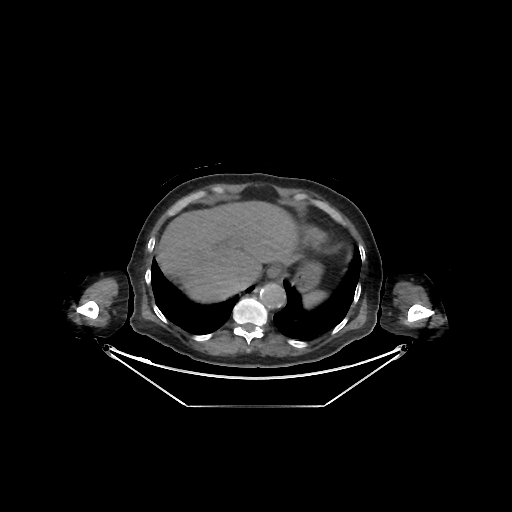
CT slice
3 lung regions appear at x1=245 y1=285 x2=255 y2=292, x1=273 y1=244 x2=361 y2=340, x1=151 y1=258 x2=239 y2=334. 11 bone regions appear at x1=148 y1=238 x2=154 y2=250, x1=194 y1=334 x2=211 y2=340, x1=145 y1=269 x2=150 y2=283, x1=354 y1=286 x2=360 y2=301, x1=154 y1=306 x2=166 y2=322, x1=407 y1=304 x2=433 y2=321, x1=288 y1=340 x2=305 y2=347, x1=234 y1=299 x2=266 y2=343, x1=359 y1=246 x2=364 y2=259, x1=77 y1=301 x2=98 y2=318, x1=333 y1=319 x2=347 y2=333. The liver appears at x1=157 y1=202 x2=295 y2=300.